CT image, Slice 17/50
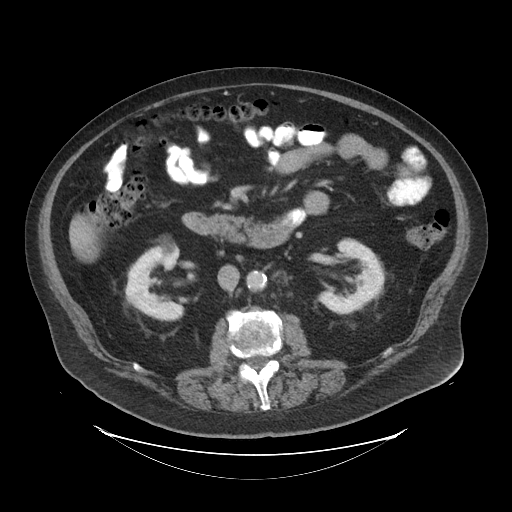 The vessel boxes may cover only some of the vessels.
liver_tumor:
  - [82, 244, 93, 255]